FLAIR magnetic resonance.
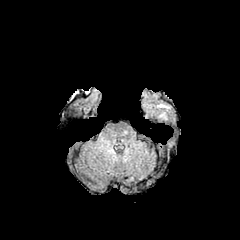
T1-weighted MR image.
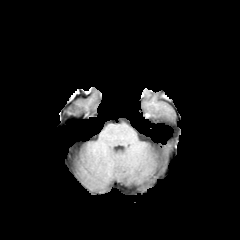
Post-contrast T1-weighted MR.
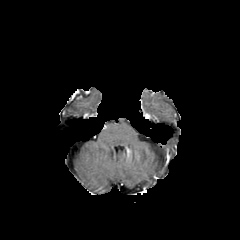
T2-weighted MRI.
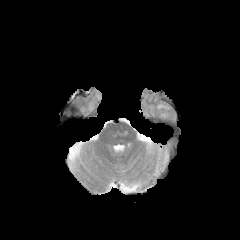
Head
The edema lies within [156, 104, 170, 119].